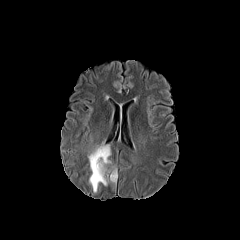
FLAIR MR.
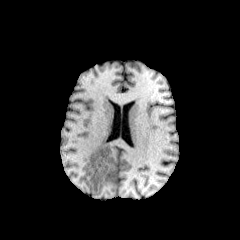
T1-weighted magnetic resonance.
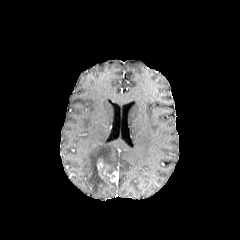
Same slice, post-contrast T1-weighted magnetic resonance.
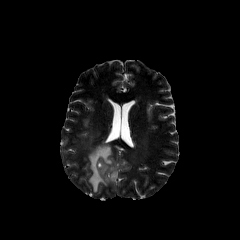
T2-weighted magnetic resonance.
240x240
Non-enhancing tumor core: {"x1": 97, "y1": 159, "x2": 106, "y2": 175}.
Enhancing tumor: {"x1": 97, "y1": 163, "x2": 108, "y2": 178}, {"x1": 107, "y1": 171, "x2": 116, "y2": 181}.
Edema: {"x1": 87, "y1": 144, "x2": 112, "y2": 192}.